Computed tomography
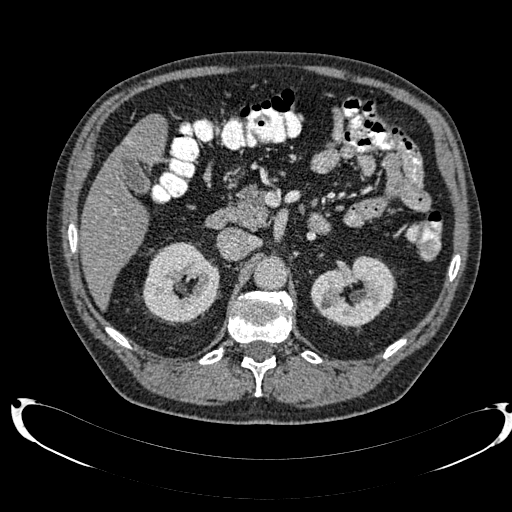
<segmentation>
  <liver>l=81, t=115, r=165, b=309</liver>
  <kidney>l=143, t=242, r=219, b=323; l=311, t=256, r=395, b=326</kidney>
</segmentation>